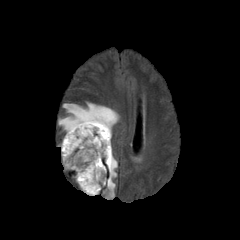
FLAIR MR.
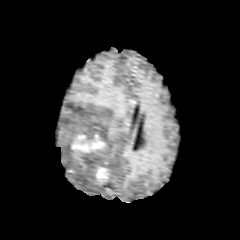
Same slice, T1-weighted MR image.
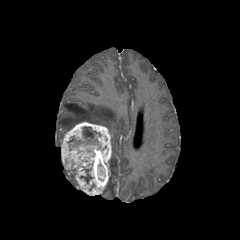
Post-contrast T1-weighted MR image.
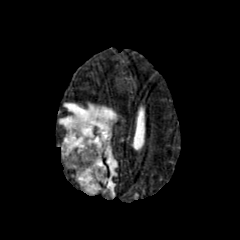
T2-weighted MRI of the same slice.
240x240 px, Head
2 non-enhancing tumor core regions are located at {"x1": 81, "y1": 170, "x2": 91, "y2": 182}, {"x1": 70, "y1": 127, "x2": 98, "y2": 149}. The enhancing tumor appears at {"x1": 60, "y1": 121, "x2": 112, "y2": 195}. 2 edema regions appear at {"x1": 58, "y1": 102, "x2": 118, "y2": 132}, {"x1": 107, "y1": 155, "x2": 117, "y2": 197}.